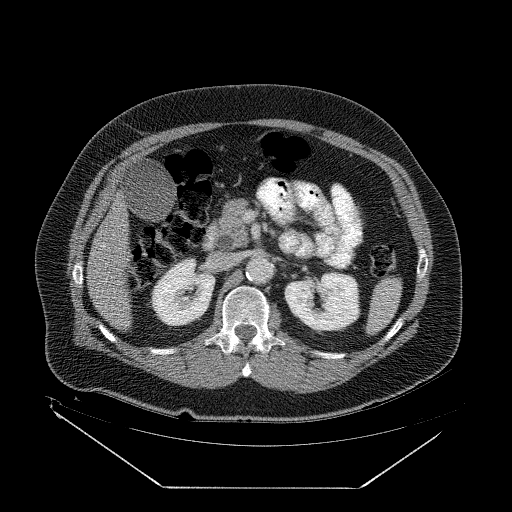
Computed tomography
pancreas: 220 198 251 249